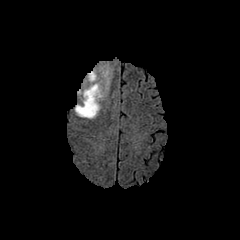
FLAIR MR.
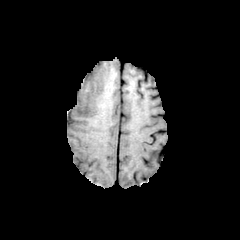
T1-weighted MR.
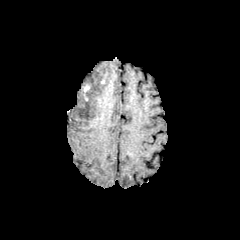
Same slice, post-contrast T1-weighted MR image.
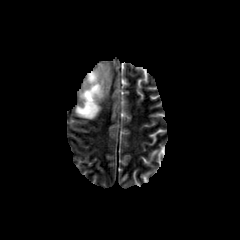
T2-weighted magnetic resonance of the same slice.
240x240. Head.
edema:
  - 75, 70, 104, 119